CT slice.

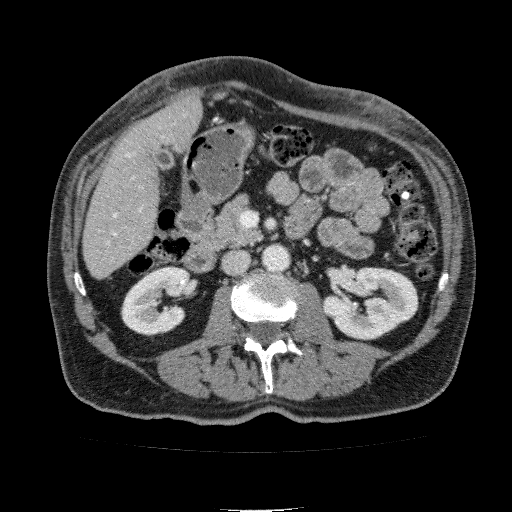

Liver at box(85, 94, 202, 278).
Kidney at box(122, 267, 195, 333); box(324, 268, 417, 338).